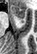 MRI
{
  "posterior_hippocampus": [
    "22 21 23 22"
  ],
  "anterior_hippocampus": [
    "11 5 25 18"
  ]
}